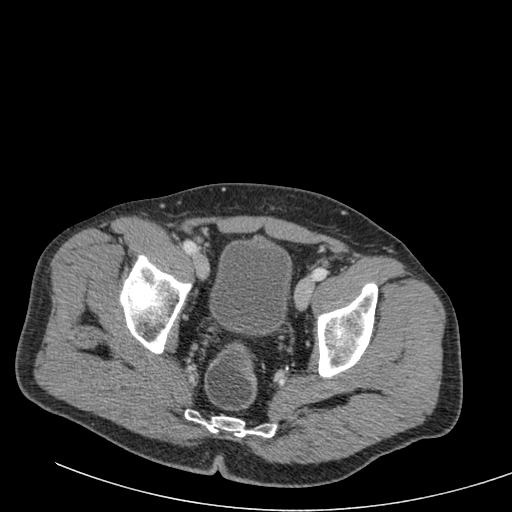
CT; 512x512 px

<segmentation>
  <urinary_bladder>x1=209, y1=240, x2=291, y2=335</urinary_bladder>
</segmentation>